Liver, Slice index 463, Computed tomography

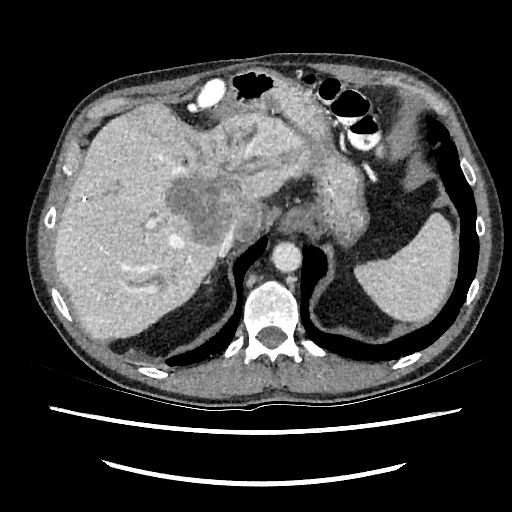

3 focal liver lesion regions are located at <bbox>196, 154, 205, 164</bbox>, <bbox>179, 158, 187, 165</bbox>, <bbox>165, 175, 260, 242</bbox>. The liver lies within <bbox>53, 101, 311, 339</bbox>.